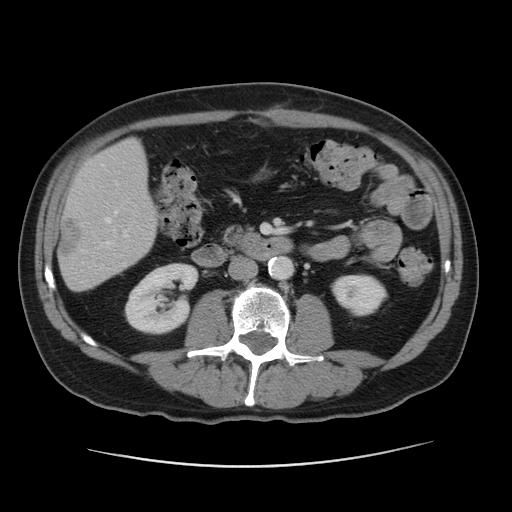
CT

{
  "liver": [
    "(60, 143, 153, 289)"
  ],
  "kidney": [
    "(331, 274, 387, 315)",
    "(126, 264, 195, 332)"
  ],
  "focal_liver_lesion": [
    "(57, 219, 80, 255)"
  ]
}